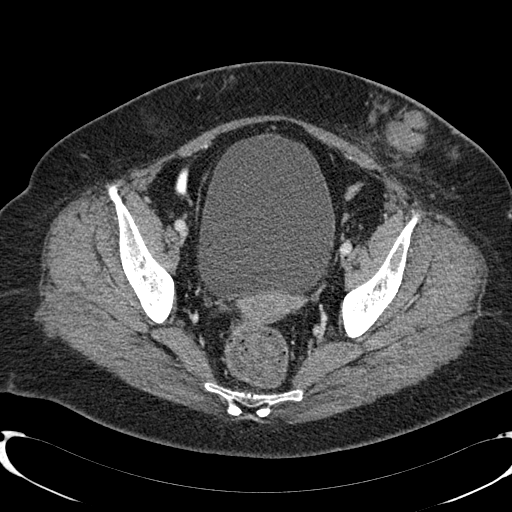 CT scan slice; 512x512; Pelvis
Segmented structures:
* urinary bladder: {"x1": 199, "y1": 134, "x2": 334, "y2": 299}